Image width 472 mm | Slice 43/174 | Abdomen | CT | Image size 512x512 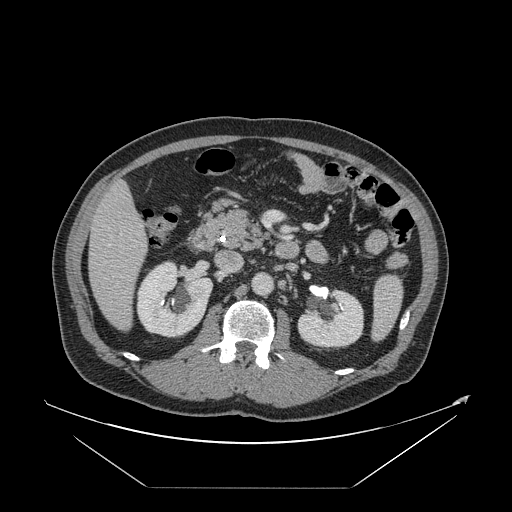

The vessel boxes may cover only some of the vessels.
The hepatic vessel appears at (108,245,110,246).